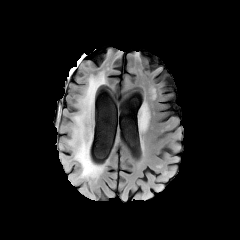
FLAIR MR.
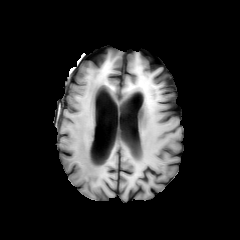
T1-weighted MRI.
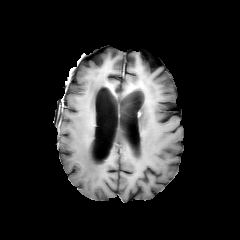
Same slice, post-contrast T1-weighted MR.
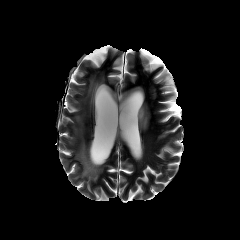
T2-weighted MR.
Brain; 240x240 px
Edema — 74:111:86:136, 73:138:104:182, 80:76:105:115.